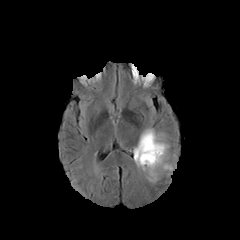
FLAIR MR image.
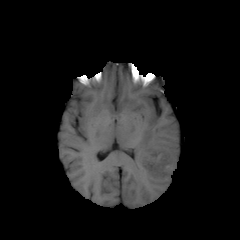
T1-weighted MRI of the same slice.
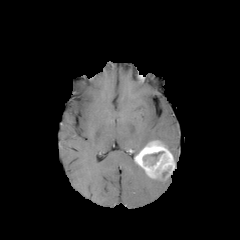
Post-contrast T1-weighted magnetic resonance.
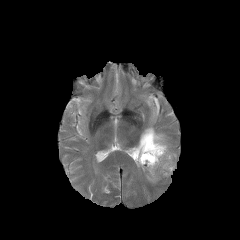
Same slice, T2-weighted MR image.
Brain | 240x240 px
{
  "enhancing_tumor": [
    "(left=134, top=140, right=176, bottom=180)"
  ],
  "edema": [
    "(left=133, top=125, right=171, bottom=155)"
  ]
}